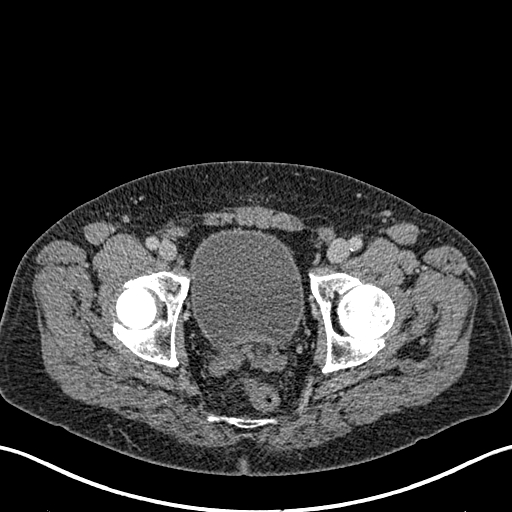 CT image, Pelvis

Segmented structures:
• urinary bladder: 189,228,303,342